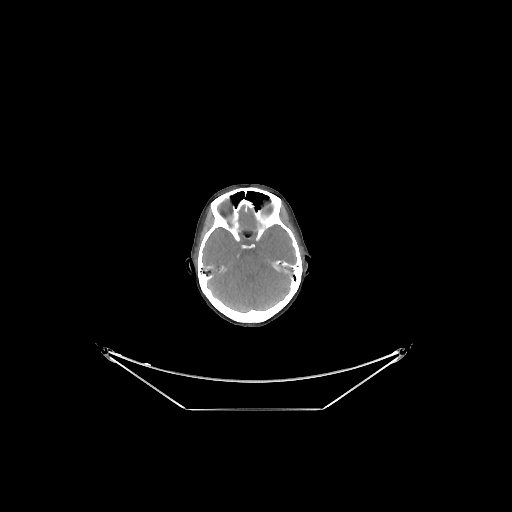 Head. Computed tomography. 512x512 px.

The brain lies within (202, 204, 296, 312).